Slice 94 of 155; Brain
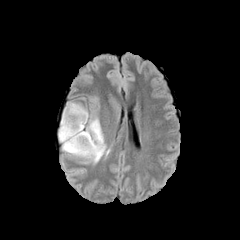
FLAIR MRI.
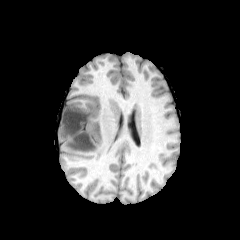
T1-weighted MRI.
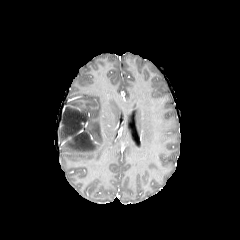
Post-contrast T1-weighted magnetic resonance of the same slice.
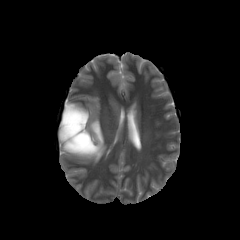
T2-weighted MRI.
<segmentation>
  <non-enhancing_tumor_core>l=60, t=104, r=99, b=156</non-enhancing_tumor_core>
  <edema>l=62, t=108, r=109, b=163; l=67, t=102, r=88, b=113</edema>
</segmentation>